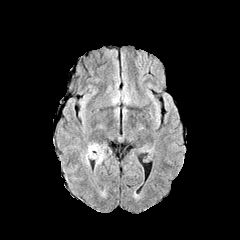
FLAIR MR.
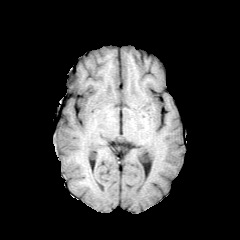
T1-weighted MR.
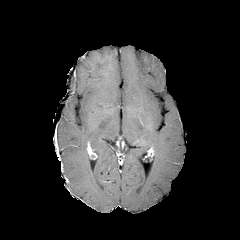
Post-contrast T1-weighted MR image.
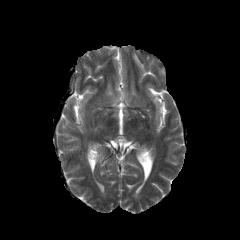
T2-weighted MR.
edema:
  - bbox(81, 149, 89, 167)
  - bbox(90, 142, 106, 166)